FLAIR magnetic resonance.
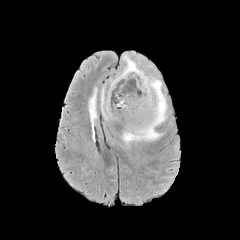
T1-weighted MR.
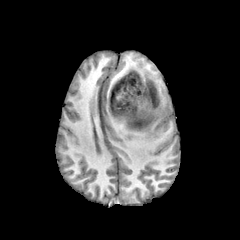
Post-contrast T1-weighted magnetic resonance.
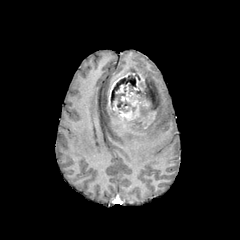
T2-weighted MRI.
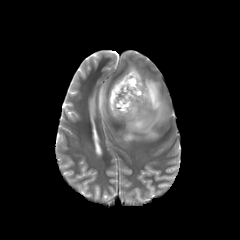
Brain
Edema — {"x1": 111, "y1": 52, "x2": 168, "y2": 142}, {"x1": 101, "y1": 86, "x2": 123, "y2": 121}, {"x1": 89, "y1": 88, "x2": 97, "y2": 141}.
Enhancing tumor — {"x1": 108, "y1": 73, "x2": 129, "y2": 106}, {"x1": 118, "y1": 84, "x2": 140, "y2": 120}.
Non-enhancing tumor core — {"x1": 110, "y1": 74, "x2": 154, "y2": 124}.